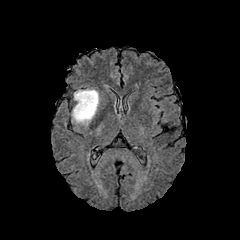
FLAIR MRI.
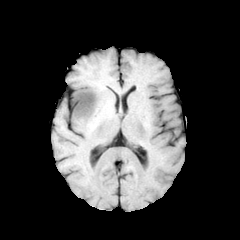
T1-weighted MRI.
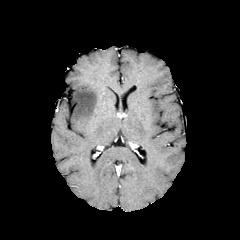
Post-contrast T1-weighted magnetic resonance of the same slice.
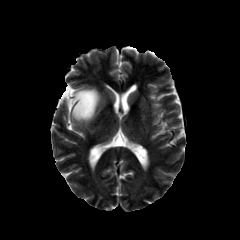
Same slice, T2-weighted MR image.
* edema: bbox(72, 88, 99, 123)